CT scan slice 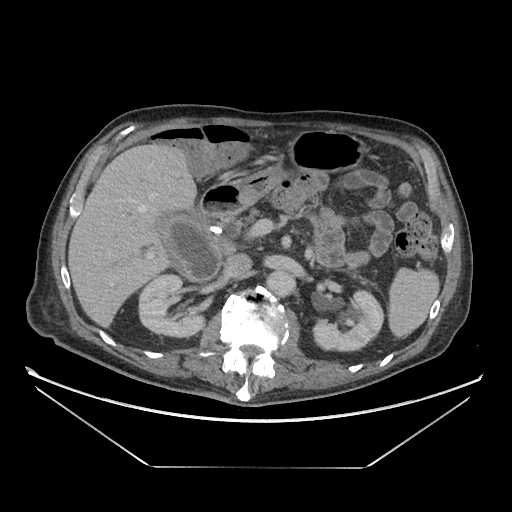

The pancreas appears at (247,212,258,221).